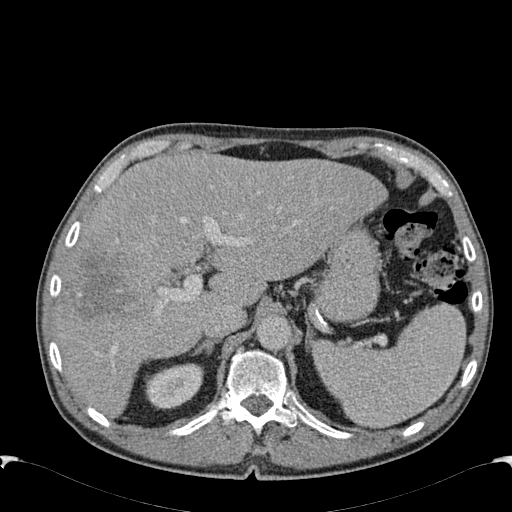
Liver; CT image
Annotated regions:
* kidney: bbox(147, 364, 201, 407)
* liver: bbox(55, 154, 385, 416)
* hepatic lesion: bbox(62, 243, 136, 323)